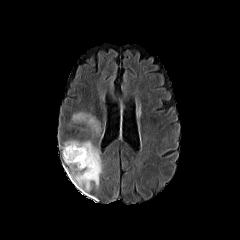
FLAIR MR.
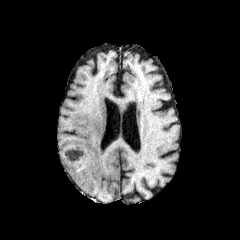
Same slice, T1-weighted MR.
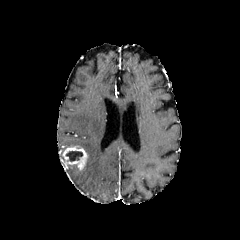
Same slice, post-contrast T1-weighted MR image.
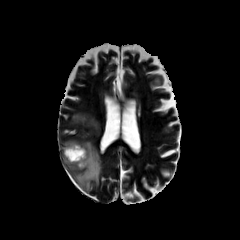
T2-weighted MR of the same slice.
2 edema regions appear at (63, 139, 102, 191), (71, 111, 101, 135). The enhancing tumor is bounded by (62, 145, 89, 170). The non-enhancing tumor core is at (65, 151, 82, 161).